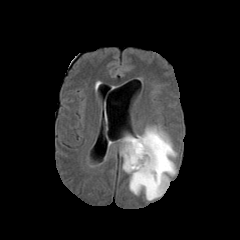
FLAIR MR image.
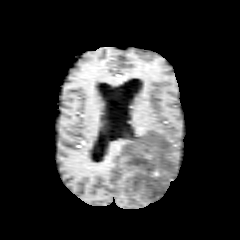
T1-weighted magnetic resonance.
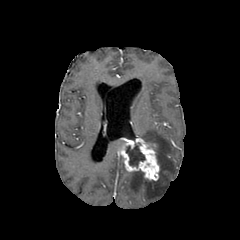
Same slice, post-contrast T1-weighted MR.
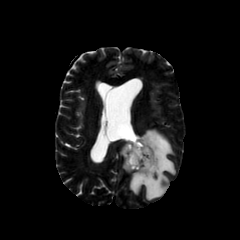
T2-weighted magnetic resonance of the same slice.
Brain
Non-enhancing tumor core — (126, 145, 144, 165), (137, 171, 154, 182).
Edema — (122, 127, 176, 200).
Enhancing tumor — (121, 136, 159, 181).